FLAIR MR.
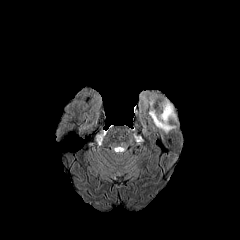
T1-weighted MR.
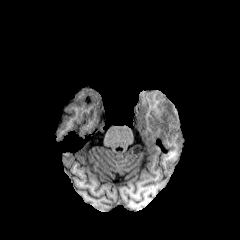
Post-contrast T1-weighted magnetic resonance.
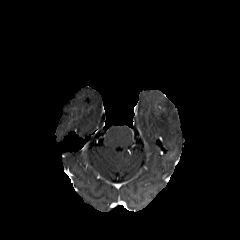
T2-weighted MR.
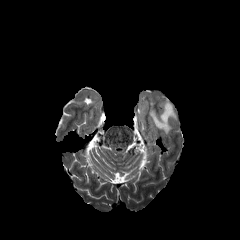
Brain
The edema appears at (x1=148, y1=98, x2=176, y2=134).